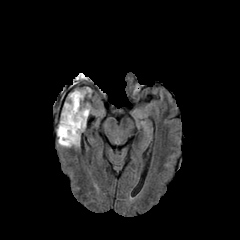
FLAIR magnetic resonance.
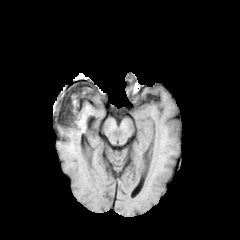
Same slice, T1-weighted MRI.
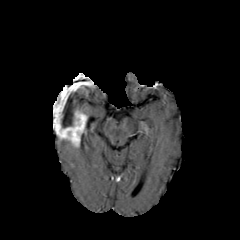
Same slice, post-contrast T1-weighted magnetic resonance.
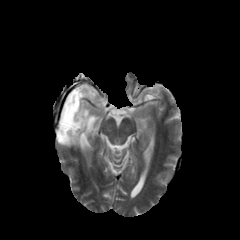
T2-weighted MR of the same slice.
Brain
Edema = [56,86,90,146], [73,73,89,83].
Non-enhancing tumor core = [58,104,82,135].